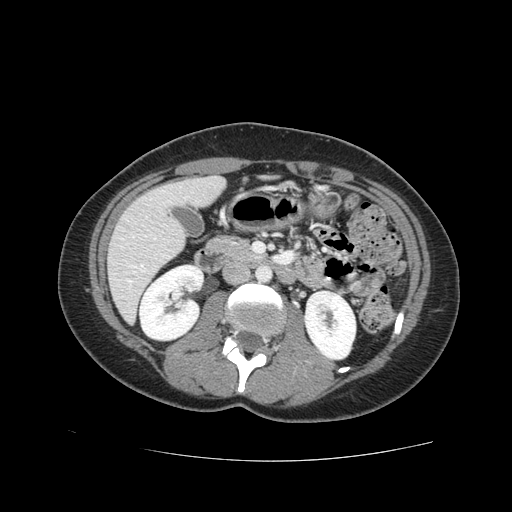 Computed tomography
pancreas:
  - bbox(211, 236, 257, 262)